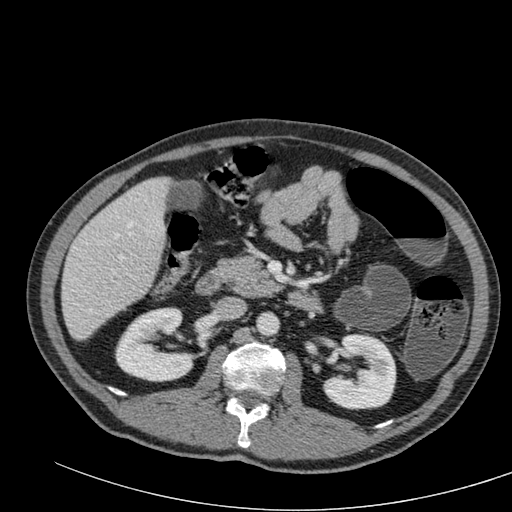
512x512 px | Abdomen | CT scan slice
Liver at rect(62, 178, 167, 338).
Kidney at rect(325, 335, 395, 408); rect(116, 308, 191, 380).